320x320 px. MRI slice.
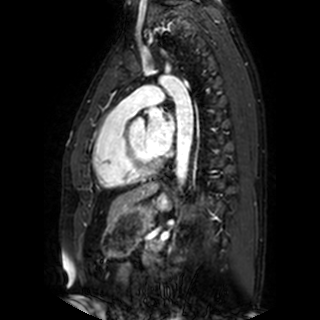
<segmentation>
  <left_atrium>region(145, 108, 175, 154)</left_atrium>
</segmentation>